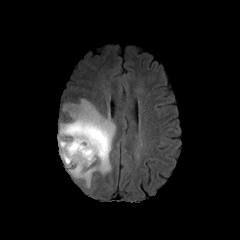
FLAIR MRI.
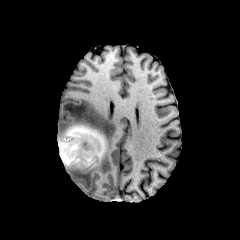
Same slice, T1-weighted magnetic resonance.
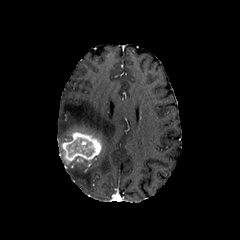
Post-contrast T1-weighted magnetic resonance.
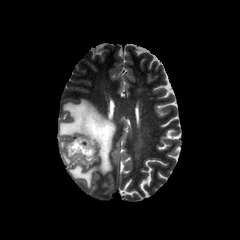
T2-weighted MR image of the same slice.
{
  "enhancing_tumor": [
    "65:132:100:161"
  ],
  "non-enhancing_tumor_core": [
    "66:138:94:157",
    "60:125:107:162",
    "72:156:95:165"
  ],
  "edema": [
    "70:165:97:187",
    "59:99:116:173"
  ]
}